Slice index 89, CT image
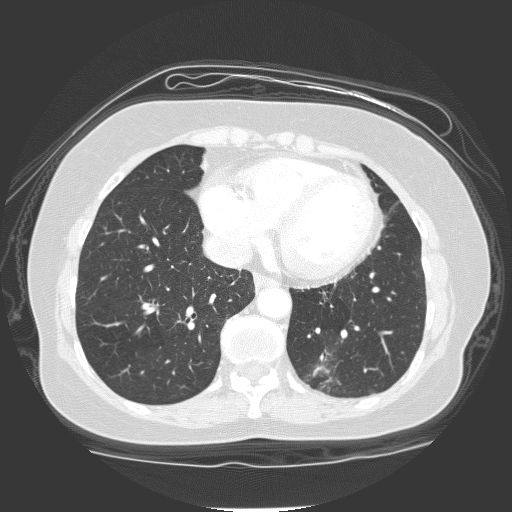

lung_tumor:
  - x1=313, y1=365, x2=329, y2=375
  - x1=319, y1=376, x2=332, y2=384